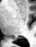

Hippocampus. MRI. posterior hippocampus: <box>12,37,15,39</box>